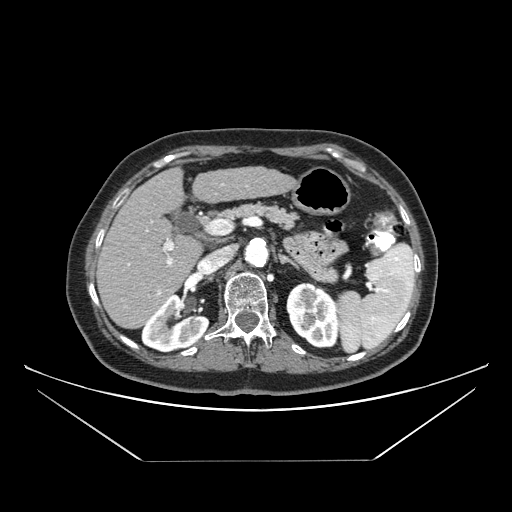
CT scan slice

pancreas: 172 201 299 243